MRI slice. Image width 39 mm. 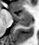
Posterior hippocampus — [18,21,31,26].
Anterior hippocampus — [12,11,31,20].